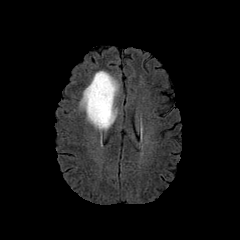
FLAIR MR.
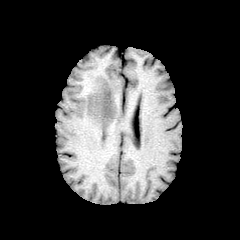
T1-weighted MRI.
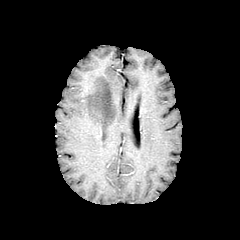
Post-contrast T1-weighted MR image.
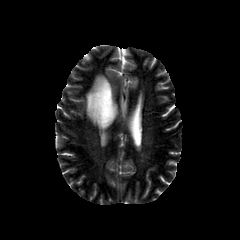
T2-weighted MRI.
Image size 240x240, Brain
edema:
  - 79,71,118,130